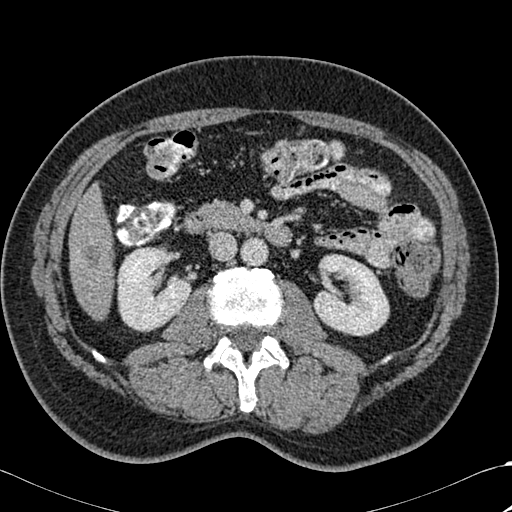
CT image; Liver

The liver lesion is at box(81, 245, 101, 266). The liver lies within box(70, 186, 113, 318). 2 kidney regions are located at box(314, 255, 388, 335); box(118, 248, 190, 329). The bone is at box(204, 268, 288, 411).